FLAIR MR.
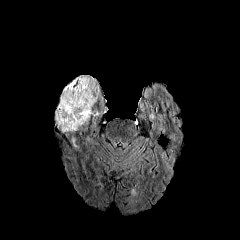
T1-weighted MR.
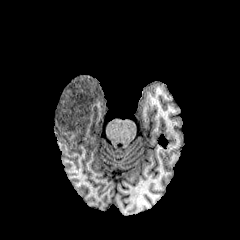
Post-contrast T1-weighted MRI.
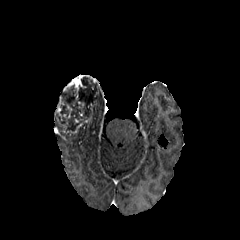
T2-weighted MR.
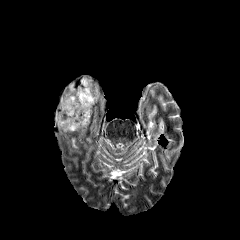
Head
enhancing_tumor:
  - (63,75,89,94)
  - (56,96,62,120)
non-enhancing_tumor_core:
  - (54,76,102,134)